512x512 px; Slice 313/366; CT
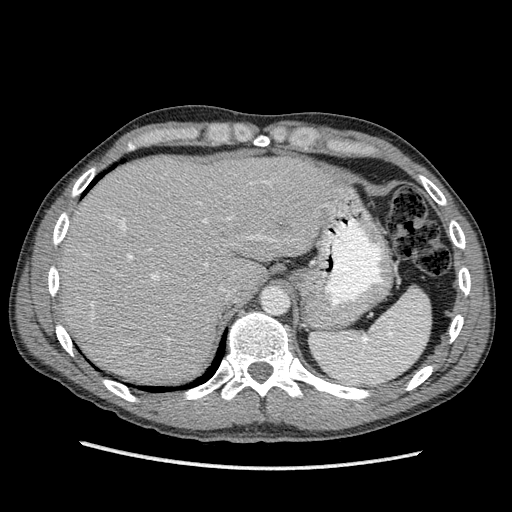

{
  "hepatic_lesion": [
    "276,216,289,229"
  ],
  "liver": [
    "56,151,339,385"
  ]
}